CT scan slice | 512x512 px | Field of view 439x439 mm | Slice 32 of 41

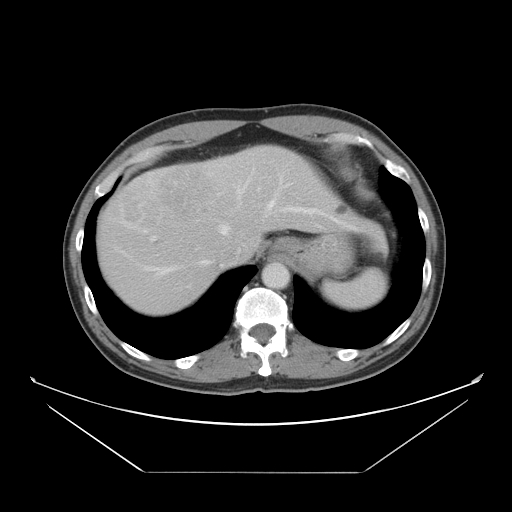

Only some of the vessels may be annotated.
Segmented structures:
- liver tumor: box(166, 170, 208, 218)
- hepatic vessel: box(217, 192, 222, 195); box(329, 215, 343, 224); box(147, 267, 171, 272); box(151, 237, 154, 240); box(144, 230, 146, 231); box(281, 205, 327, 215); box(202, 260, 213, 264); box(219, 225, 229, 234); box(275, 174, 290, 195); box(264, 200, 274, 216); box(237, 205, 239, 209); box(233, 177, 250, 203)